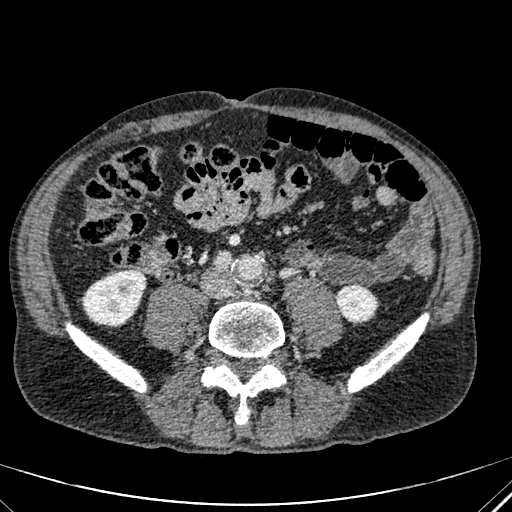 CT scan slice; Abdomen

2 kidney regions are bounded by bbox(84, 271, 145, 325); bbox(337, 286, 376, 320).